Head. Slice 80/155.
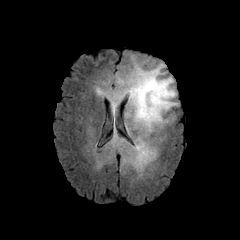
FLAIR MR.
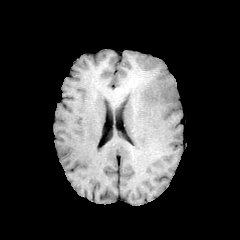
T1-weighted MRI.
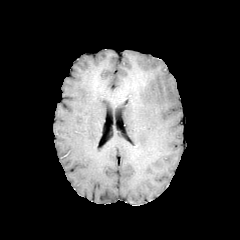
Post-contrast T1-weighted MRI of the same slice.
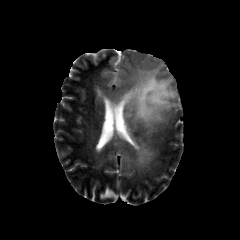
T2-weighted MR image.
<segmentation>
  <non-enhancing_tumor_core>bbox=[111, 67, 148, 121]</non-enhancing_tumor_core>
  <edema>bbox=[133, 141, 154, 167]; bbox=[97, 62, 177, 132]; bbox=[113, 66, 136, 91]</edema>
</segmentation>